FLAIR MR image.
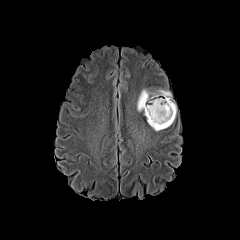
T1-weighted MRI.
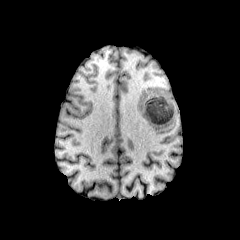
Post-contrast T1-weighted MR.
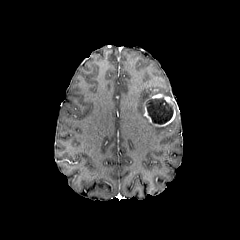
T2-weighted MR image.
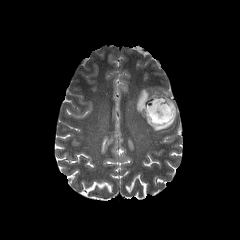
240x240 px, Brain
{
  "edema": [
    "137:87:155:112",
    "160:90:171:97",
    "147:121:173:131"
  ],
  "enhancing_tumor": [
    "142:93:176:127"
  ],
  "non-enhancing_tumor_core": [
    "146:98:173:124"
  ]
}